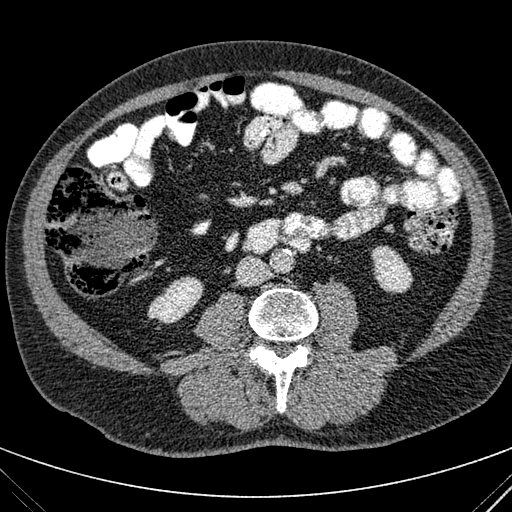
CT.

2 kidney regions are bounded by x1=148 y1=277 x2=202 y2=322, x1=371 y1=246 x2=411 y2=292.